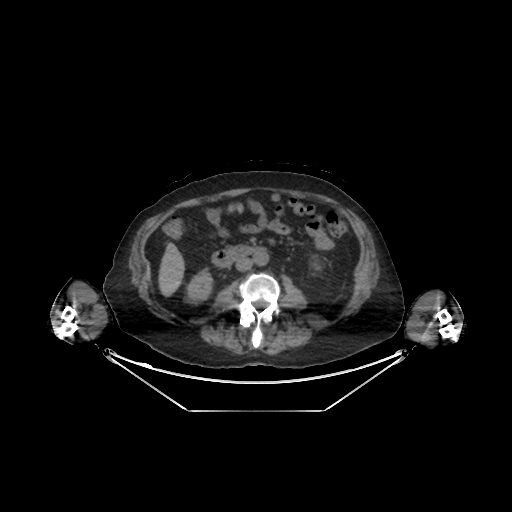

512x512 px, CT image

kidney:
  - x1=183, y1=266, x2=215, y2=305
liver:
  - x1=159, y1=243, x2=184, y2=296